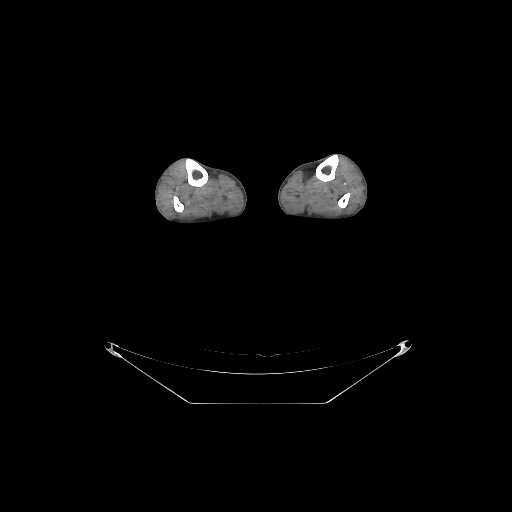 Computed tomography.

<segmentation>
  <bone>(x1=338, y1=193, x2=349, y2=207), (x1=316, y1=155, x2=338, y2=181), (x1=173, y1=196, x2=183, y2=211), (x1=185, y1=159, x2=207, y2=186)</bone>
</segmentation>